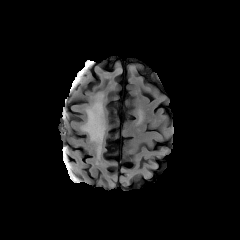
FLAIR MRI.
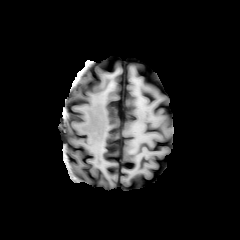
T1-weighted MR image of the same slice.
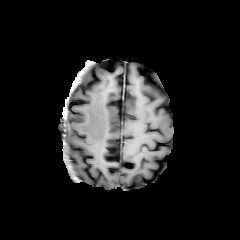
Same slice, post-contrast T1-weighted MR.
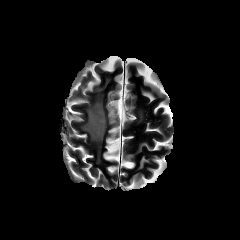
T2-weighted MRI.
Image size 240x240; Head
• edema: 81,94,105,158